Slice 23/38; Medial temporal lobe; MR image

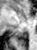

{"posterior_hippocampus": ["x1=16 y1=30 x2=26 y2=41"]}